CT, 512x512, Slice 60/164

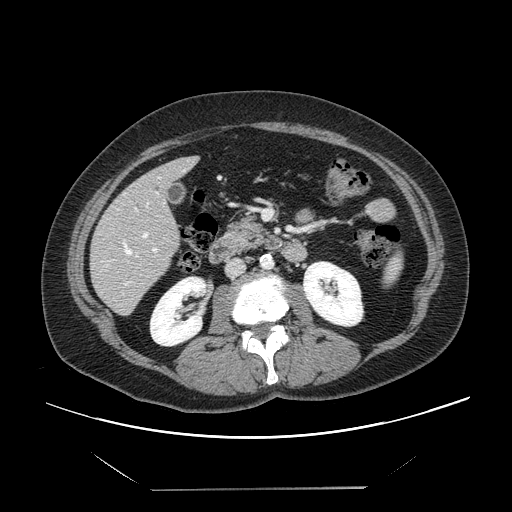 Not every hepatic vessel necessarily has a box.
{"hepatic_vessel": ["[146, 203, 148, 206]", "[152, 247, 158, 253]", "[117, 209, 118, 210]", "[141, 232, 148, 239]", "[122, 240, 138, 257]", "[155, 192, 158, 195]", "[135, 208, 137, 211]", "[101, 260, 114, 266]", "[124, 282, 132, 285]"]}